CT image, Slice 41/127

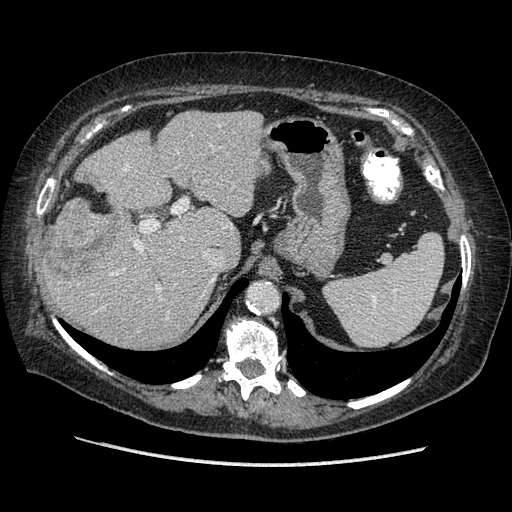
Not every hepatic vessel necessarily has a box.
Findings:
• liver tumor: (left=45, top=205, right=116, bottom=277)
• hepatic vessel: (left=172, top=198, right=188, bottom=213), (left=141, top=219, right=158, bottom=231), (left=135, top=241, right=142, bottom=251), (left=157, top=285, right=159, bottom=289)